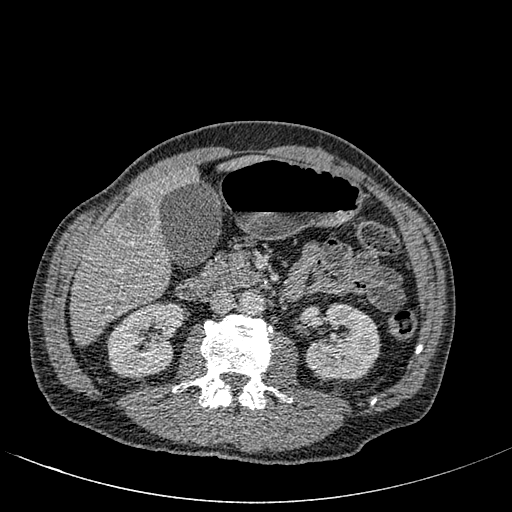 512x512 px; CT scan slice

2 kidney regions appear at box(300, 304, 379, 379); box(108, 304, 183, 377). 2 liver regions are bounded by box(71, 167, 198, 344); box(221, 156, 263, 170). The focal liver lesion appears at box(113, 196, 155, 234).